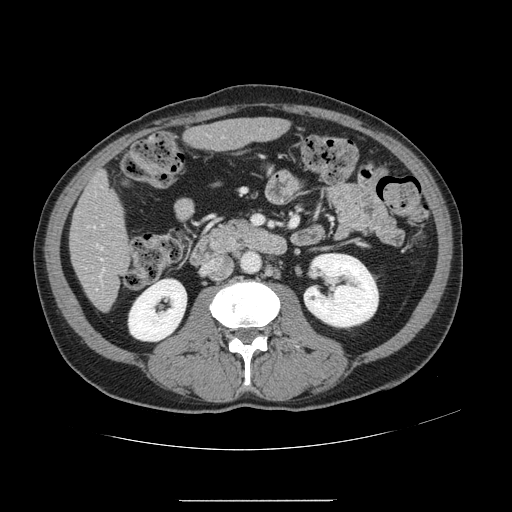
CT scan slice.

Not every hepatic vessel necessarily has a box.
Segmented structures:
* hepatic vessel: x1=99, y1=269, x2=104, y2=281; x1=96, y1=244, x2=102, y2=249; x1=100, y1=259, x2=102, y2=260